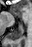 MRI slice | 32x47 px
anterior hippocampus: 10,12,16,17 | posterior hippocampus: 8,25,24,40